CT

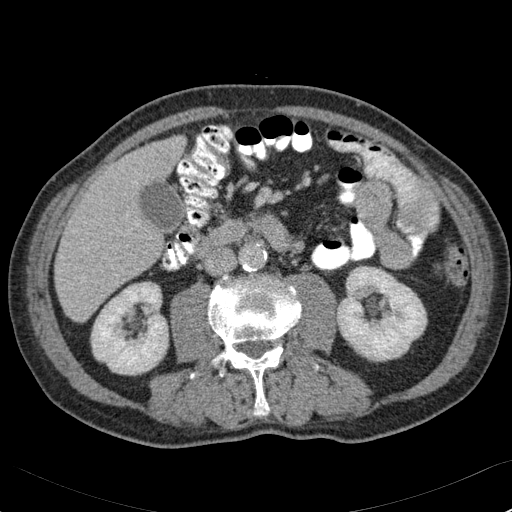
The liver is located at 55 140 179 321. 2 kidney regions appear at 92 282 167 374, 337 267 426 360.